Computed tomography. 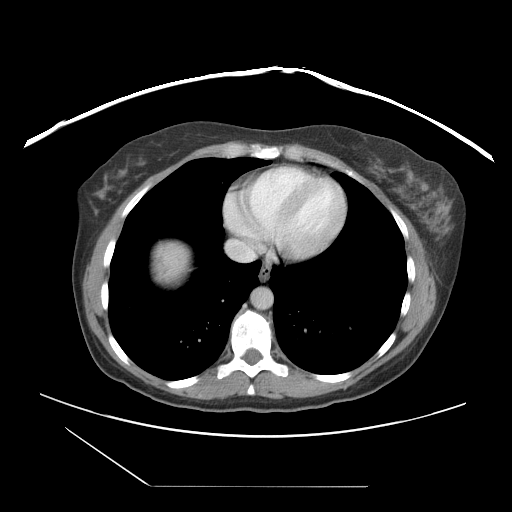

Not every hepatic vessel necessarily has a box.
- hepatic vessel: (x1=228, y1=241, x2=254, y2=260), (x1=242, y1=234, x2=256, y2=237)